Heart. MRI. 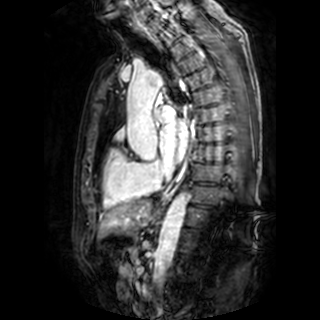 left atrium: (left=160, top=121, right=188, bottom=163)